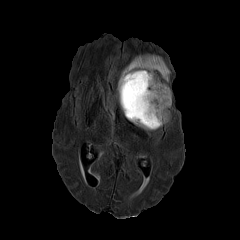
FLAIR MR image.
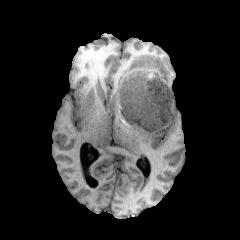
T1-weighted MR image of the same slice.
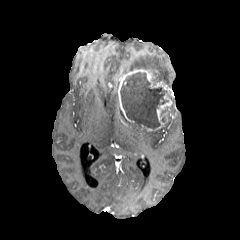
Post-contrast T1-weighted MRI of the same slice.
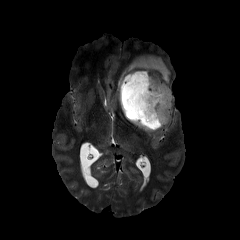
T2-weighted MR.
240x240. Head.
enhancing_tumor:
  - <bbox>156, 100, 172, 125</bbox>
  - <bbox>118, 69, 173, 122</bbox>
non-enhancing_tumor_core:
  - <bbox>120, 71, 171, 129</bbox>
edema:
  - <bbox>120, 54, 171, 82</bbox>
  - <bbox>164, 108, 171, 128</bbox>